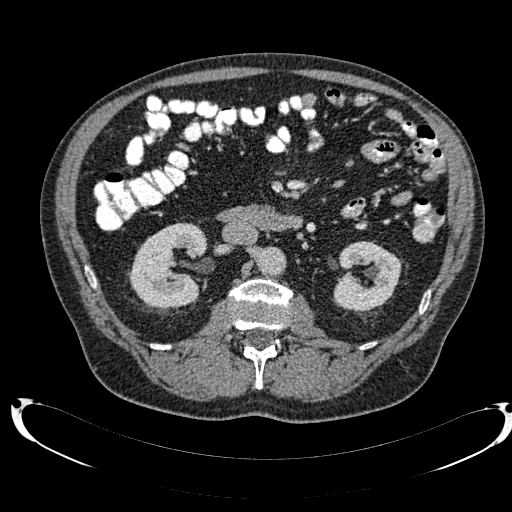 Computed tomography. Abdomen.
Kidney — rect(334, 241, 400, 311); rect(129, 223, 206, 309); rect(214, 246, 222, 254).